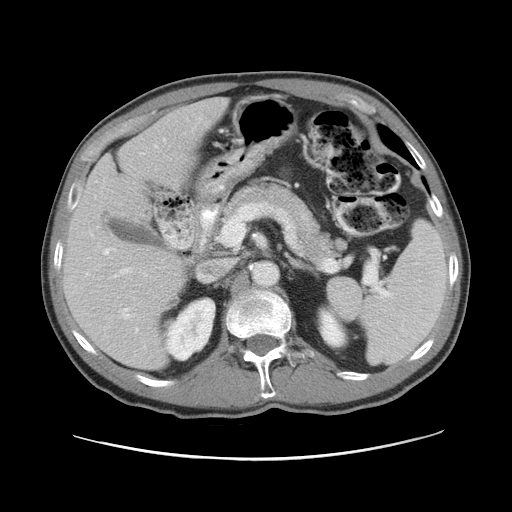

CT image | Abdomen
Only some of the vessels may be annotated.
<segmentation>
  <hepatic_vessel>(x1=120, y1=268, x2=131, y2=273), (x1=113, y1=274, x2=118, y2=277), (x1=109, y1=277, x2=111, y2=278), (x1=98, y1=244, x2=99, y2=246), (x1=86, y1=272, x2=88, y2=275), (x1=119, y1=308, x2=128, y2=318), (x1=104, y1=247, x2=113, y2=254), (x1=135, y1=328, x2=137, y2=331)</hepatic_vessel>
</segmentation>